CT image, Slice 16/565
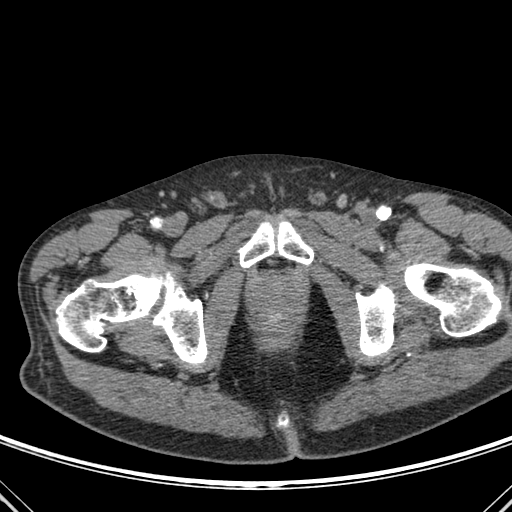
5 bone regions appear at left=355, top=284, right=397, bottom=356; left=56, top=272, right=207, bottom=364; left=404, top=263, right=503, bottom=336; left=279, top=418, right=288, bottom=426; left=238, top=221, right=313, bottom=267.